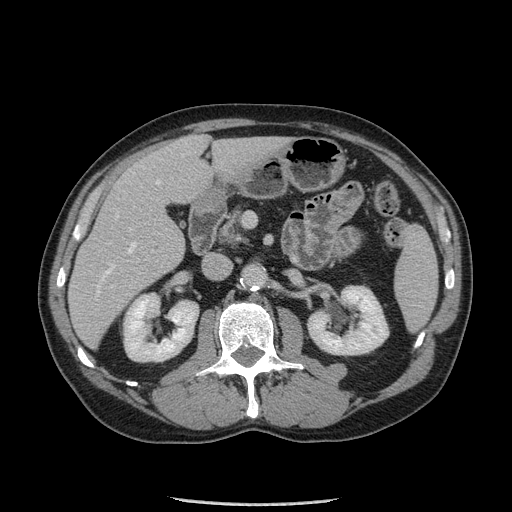
Image size 512x512; Computed tomography
- pancreas: box(216, 207, 248, 247)